Slice 24/42, Medial temporal lobe, Magnetic resonance, 38x50
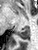
posterior hippocampus: [16, 26, 29, 39]